Head
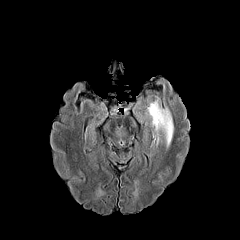
FLAIR MR image.
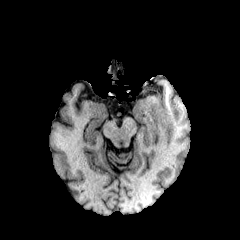
Same slice, T1-weighted MR image.
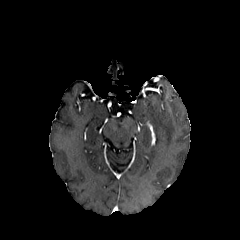
Post-contrast T1-weighted MRI of the same slice.
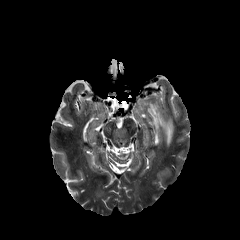
T2-weighted MR image of the same slice.
Edema — [x1=146, y1=100, x2=174, y2=151].